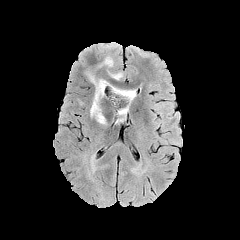
FLAIR MRI.
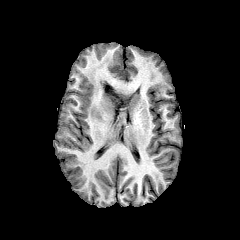
Same slice, T1-weighted MRI.
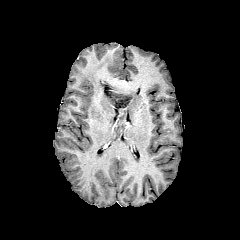
Post-contrast T1-weighted MR.
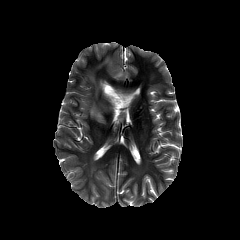
T2-weighted MR.
Head
Non-enhancing tumor core at [x1=115, y1=96, x2=129, y2=107].
Edema at [x1=100, y1=56, x2=114, y2=66], [x1=90, y1=76, x2=136, y2=124], [x1=109, y1=73, x2=122, y2=80].